CT image. Slice 333/826.
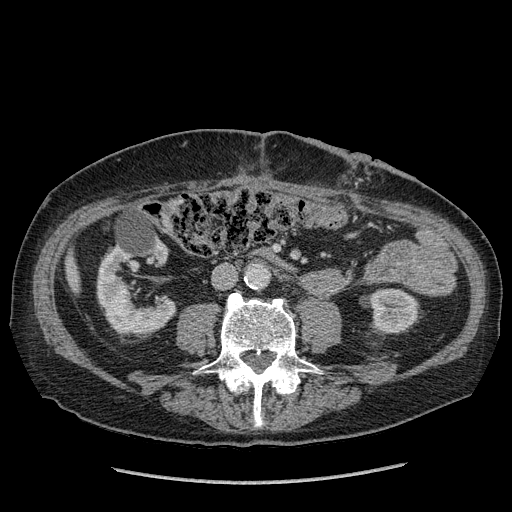

The liver is at bbox(65, 252, 79, 294). 3 kidney regions appear at bbox(154, 241, 167, 263); bbox(370, 289, 418, 332); bbox(97, 245, 174, 333).